Computed tomography. Thorax. Slice 161 of 252.

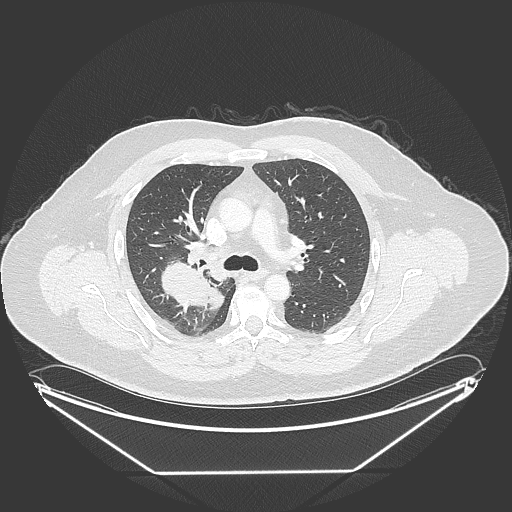 The lung tumor is located at left=162, top=242, right=229, bottom=312.